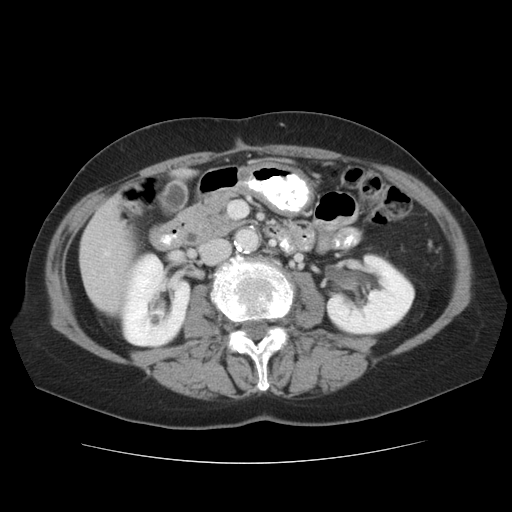 512x512 | Abdomen | CT
Bone: bounding box l=213, t=257, r=294, b=390.
Kidney: bounding box l=323, t=256, r=413, b=332; l=123, t=255, r=189, b=345.
Liver: bounding box l=80, t=195, r=135, b=312.